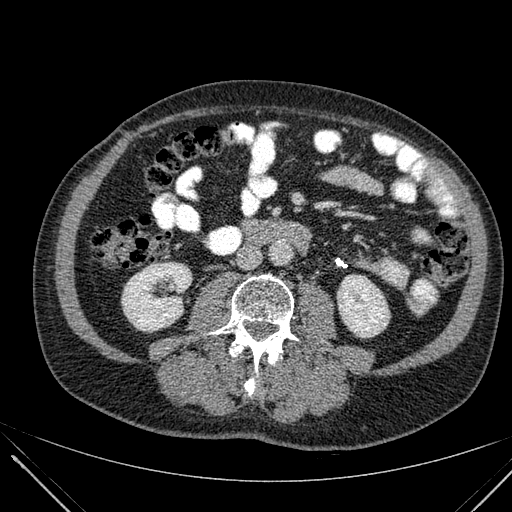
CT image
Kidney = 337, 275, 388, 337; 122, 263, 191, 331.